FLAIR MR.
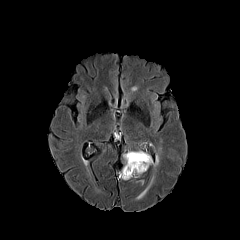
T1-weighted magnetic resonance.
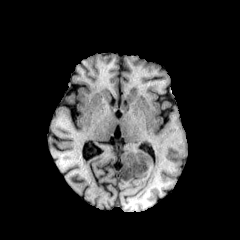
Post-contrast T1-weighted MRI.
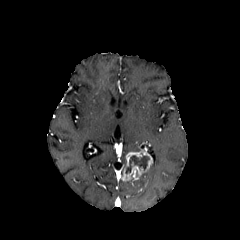
T2-weighted magnetic resonance.
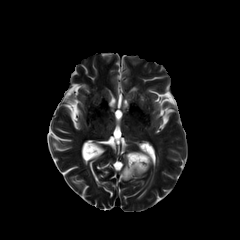
Head
Enhancing tumor = 119, 150, 153, 181.
Non-enhancing tumor core = 129, 155, 149, 170.
Edema = 137, 184, 150, 198.